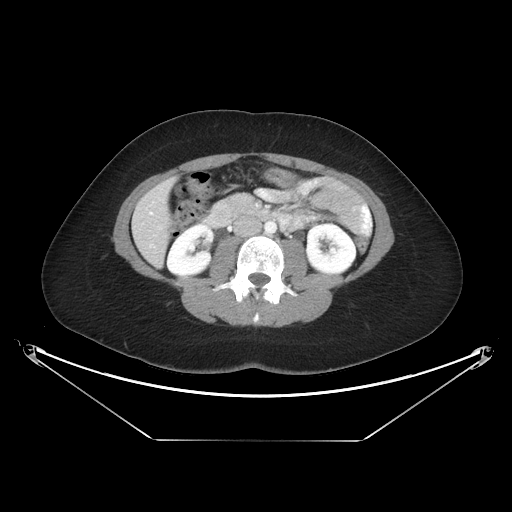

512x512 | Abdomen | CT image

pancreas: bbox=[227, 193, 257, 215]